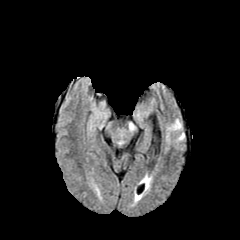
FLAIR MR image.
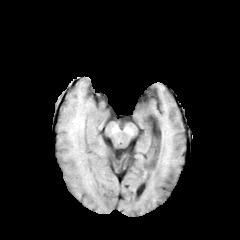
T1-weighted magnetic resonance of the same slice.
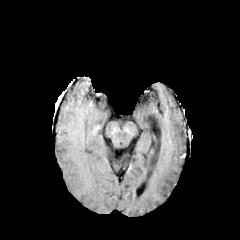
Post-contrast T1-weighted MRI of the same slice.
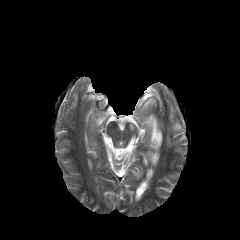
T2-weighted MRI.
Image size 240x240, Brain
edema: 170:119:181:133